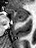 MRI. 36x48. Anterior hippocampus: 7, 9, 28, 21.